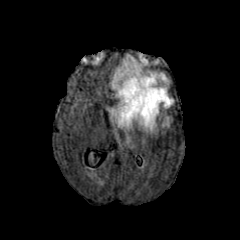
FLAIR magnetic resonance.
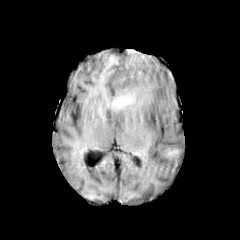
Same slice, T1-weighted MR image.
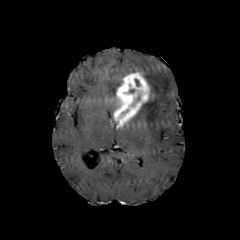
Same slice, post-contrast T1-weighted MRI.
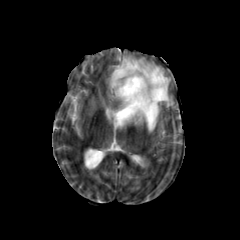
T2-weighted MR.
Head
{"enhancing_tumor": ["(113,72,149,127)"], "edema": ["(111,55,173,131)"]}